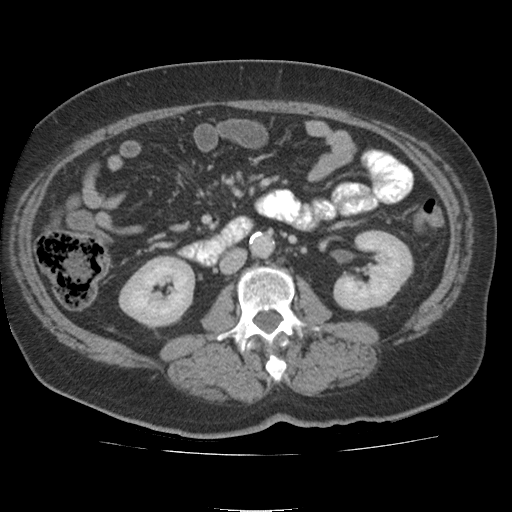

CT slice; 512x512
Annotated regions:
- kidney: l=125, t=261, r=189, b=324; l=337, t=232, r=406, b=309